CT slice

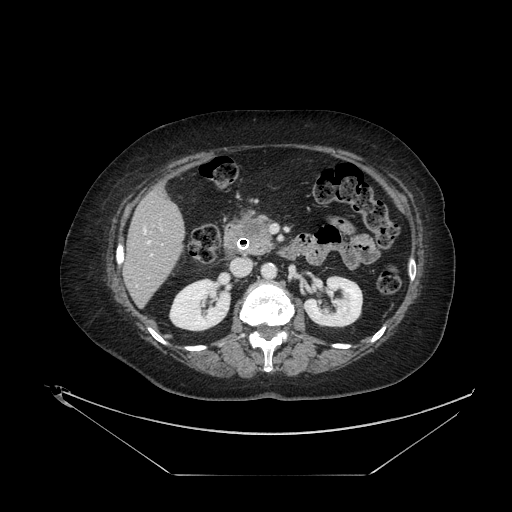
Pancreas: bounding box bbox(226, 212, 273, 256).
Pancreatic tumor: bounding box bbox(238, 217, 265, 237).